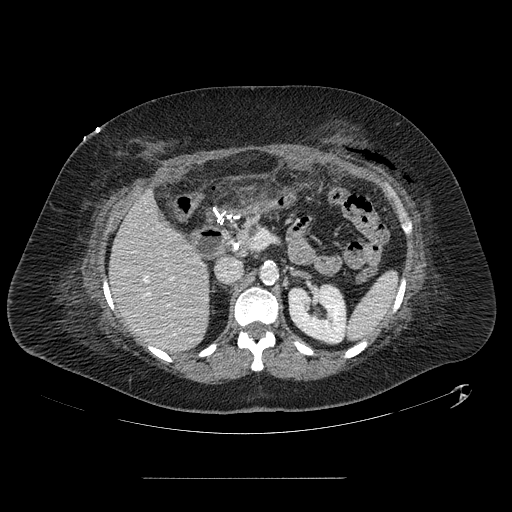

CT slice | Abdomen
pancreas: bbox=[230, 216, 258, 256]